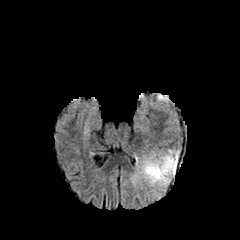
FLAIR MRI.
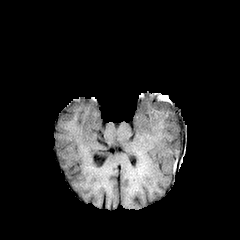
T1-weighted magnetic resonance.
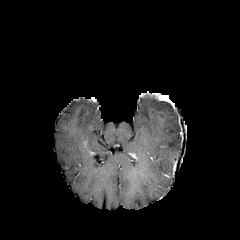
Post-contrast T1-weighted MR.
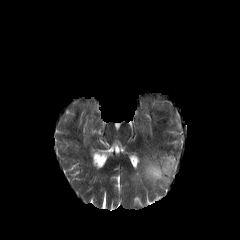
T2-weighted MR image.
240x240
The edema is bounded by bbox(143, 151, 178, 185).